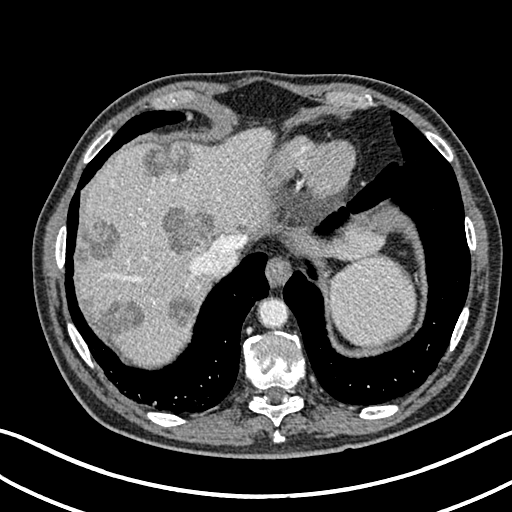

CT. Liver.

liver_lesion:
  - x1=93 y1=301 x2=143 y2=332
  - x1=78 y1=254 x2=86 y2=261
  - x1=163 y1=206 x2=215 y2=253
  - x1=143 y1=147 x2=190 y2=175
  - x1=170 y1=295 x2=194 y2=327
  - x1=83 y1=220 x2=118 y2=259
liver:
  - x1=328 y1=228 x2=382 y2=259
  - x1=76 y1=127 x2=271 y2=364